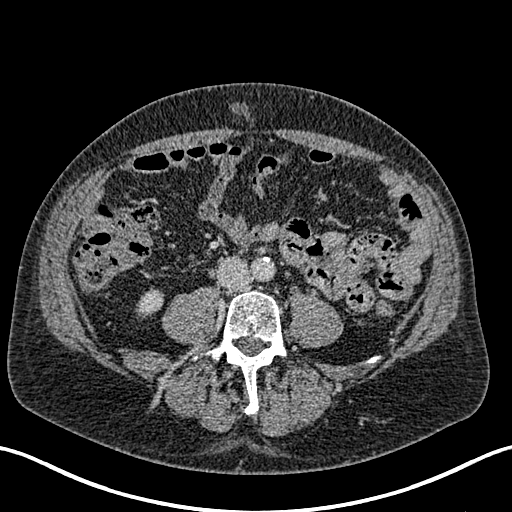 Computed tomography, 512x512, Abdomen

The kidney lies within <box>132,287,164,322</box>.